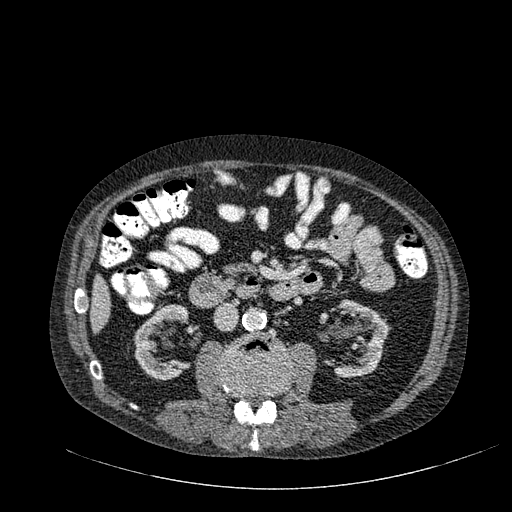 CT
Segmented structures:
- kidney: left=133, top=304, right=190, bottom=380; left=319, top=313, right=328, bottom=323; left=318, top=301, right=390, bottom=377; left=186, top=325, right=198, bottom=334
- liver: left=92, top=275, right=110, bottom=332